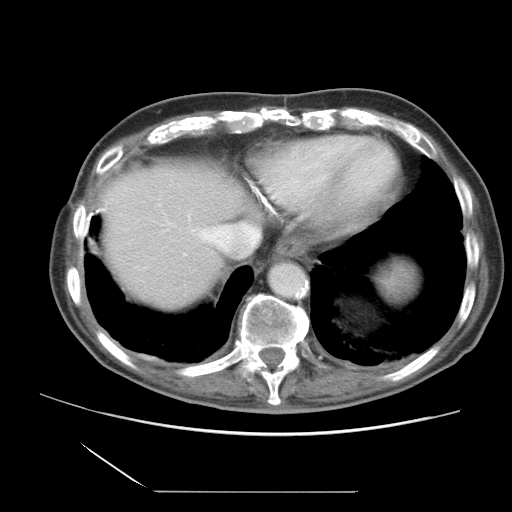
Computed tomography | Liver | 512x512
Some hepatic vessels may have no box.
• hepatic vessel: (163,219,173,230), (190,222,259,256), (188,213,190,220), (184,253,186,255)